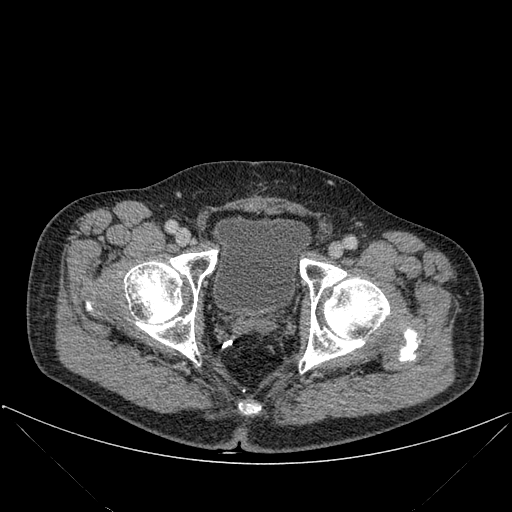

Lower abdomen. CT scan slice.
Annotated regions:
• bone: x1=299 y1=258 x2=389 y2=372, x1=124 y1=249 x2=217 y2=363, x1=399 y1=329 x2=417 y2=360, x1=239 y1=403 x2=260 y2=413
• urinary bladder: x1=212 y1=217 x2=311 y2=323